Field of view 500x500 mm, CT scan slice, 512x512, Abdomen, Slice 110/148

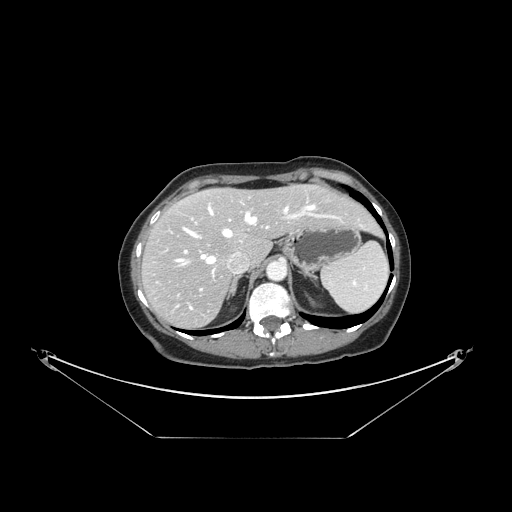

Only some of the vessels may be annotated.
{
  "hepatic_vessel": [
    "x1=189 y1=232 x2=195 y2=235",
    "x1=223 y1=230 x2=230 y2=236",
    "x1=285 y1=208 x2=287 y2=210",
    "x1=183 y1=228 x2=185 y2=229",
    "x1=308 y1=206 x2=314 y2=208",
    "x1=208 y1=207 x2=211 y2=212",
    "x1=246 y1=213 x2=255 y2=223"
  ]
}